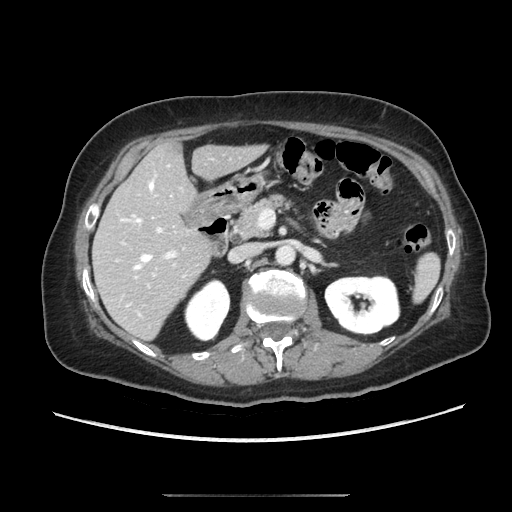 CT image
{"pancreas": ["(235,196,283,238)"]}